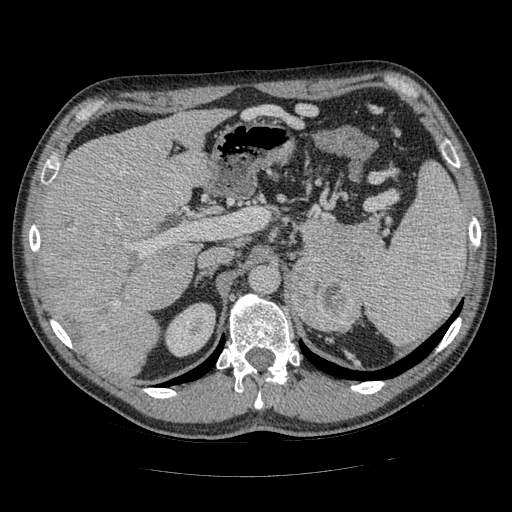
Abdomen; 512x512 px; Computed tomography

pancreas: [290, 271, 295, 309], [301, 219, 381, 289] | pancreatic tumor: [293, 254, 361, 331]